FLAIR MR image.
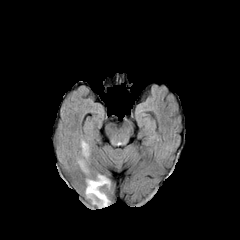
T1-weighted magnetic resonance.
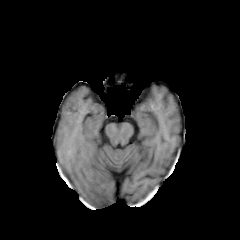
Post-contrast T1-weighted MR.
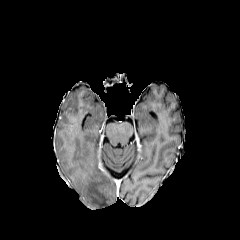
T2-weighted MR.
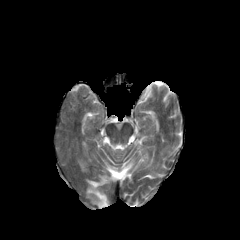
240x240
- edema: 85 174 110 207, 82 141 88 155